512x512 px. CT scan slice. Slice 23/247. 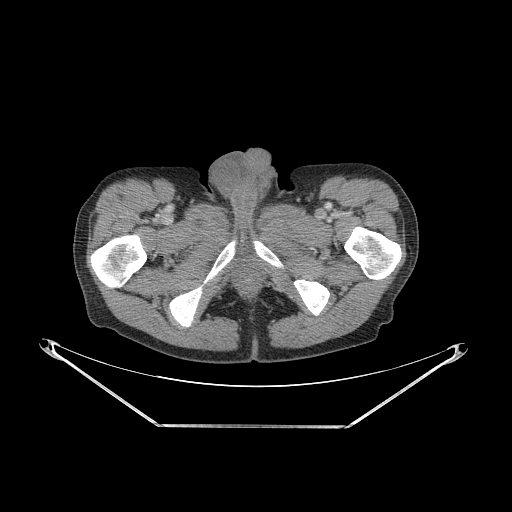 {
  "bone": [
    "[294, 280, 329, 315]",
    "[344, 227, 401, 279]",
    "[170, 287, 201, 326]",
    "[91, 235, 146, 287]",
    "[253, 241, 281, 267]",
    "[204, 241, 235, 283]"
  ]
}